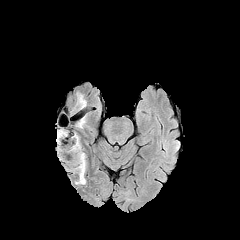
FLAIR MRI.
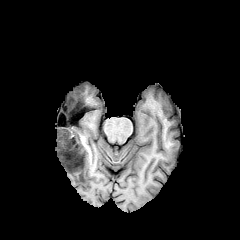
Same slice, T1-weighted MRI.
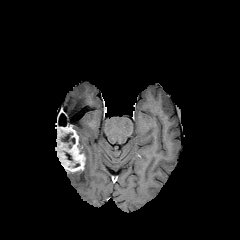
Same slice, post-contrast T1-weighted magnetic resonance.
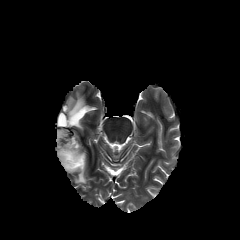
Same slice, T2-weighted MR.
Head
* edema: <bbox>72, 155, 87, 184</bbox>, <bbox>74, 116, 84, 129</bbox>, <bbox>76, 94, 86, 107</bbox>
* enhancing tumor: <bbox>56, 125, 85, 171</bbox>
* non-enhancing tumor core: <bbox>61, 130, 75, 143</bbox>, <bbox>70, 100, 82, 111</bbox>